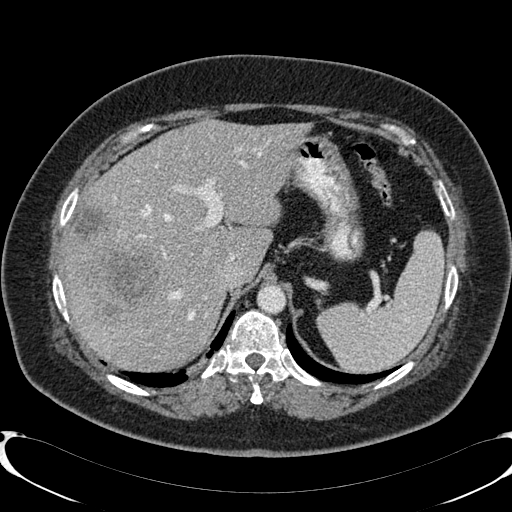

Computed tomography

• liver: l=65, t=120, r=309, b=369
• focal liver lesion: l=67, t=204, r=158, b=321